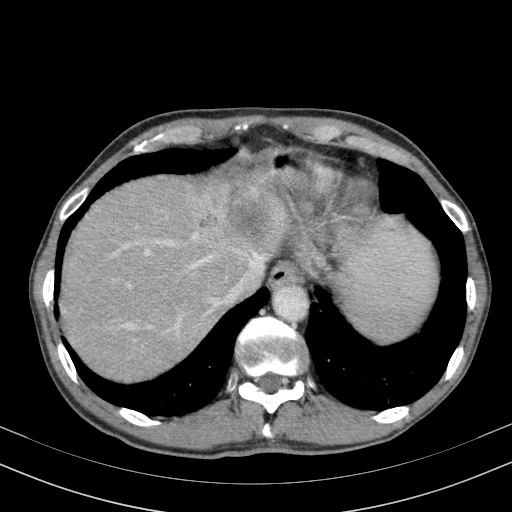
CT scan slice, 512x512 px, Liver
The hepatic lesion is at box(227, 206, 268, 237). The liver lies within box(60, 156, 287, 381).